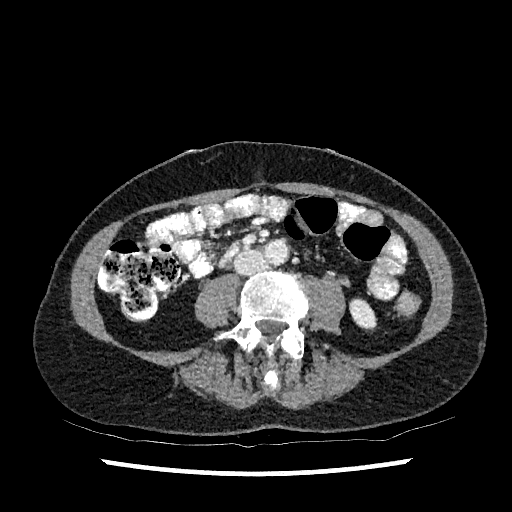
Computed tomography
The kidney is at [x1=351, y1=300, x2=374, y2=327].